Head. 240x240 px.
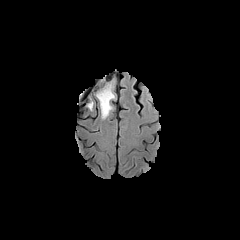
FLAIR magnetic resonance.
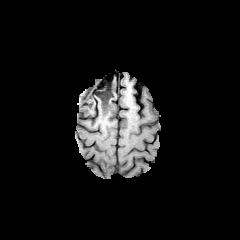
T1-weighted magnetic resonance of the same slice.
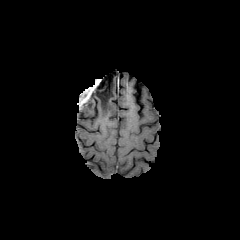
Post-contrast T1-weighted MR image.
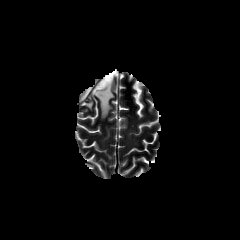
T2-weighted MR.
The edema is at x1=89, y1=80, x2=115, y2=119. 2 non-enhancing tumor core regions appear at x1=98, y1=104, x2=109, y2=117; x1=92, y1=81, x2=112, y2=105.